Image width 240 mm
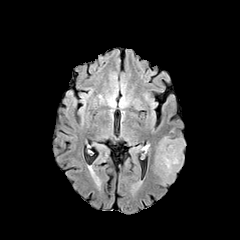
FLAIR MR.
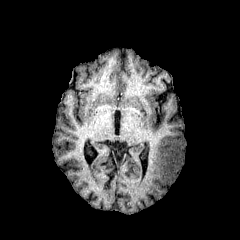
T1-weighted MR of the same slice.
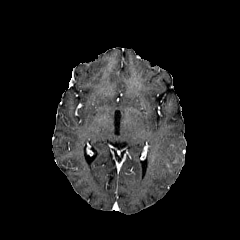
Same slice, post-contrast T1-weighted MRI.
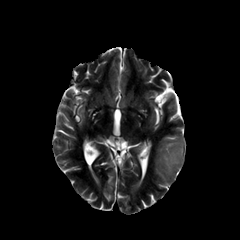
T2-weighted MR.
The edema is bounded by {"x1": 153, "y1": 136, "x2": 185, "y2": 186}. The non-enhancing tumor core lies within {"x1": 162, "y1": 142, "x2": 185, "y2": 175}.